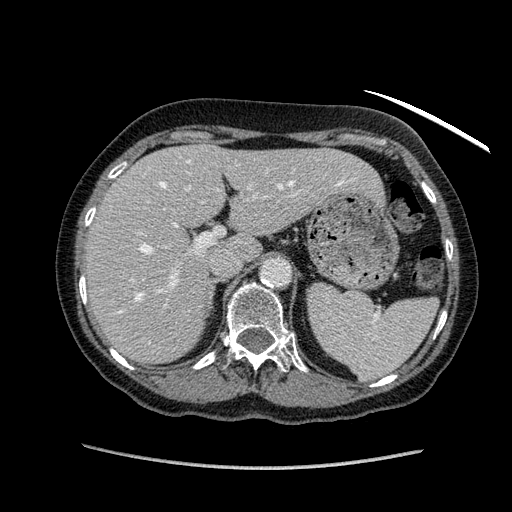

Image size 512x512 | Liver | Computed tomography
The liver is bounded by (x1=84, y1=145, x2=378, y2=363).